FLAIR MR image.
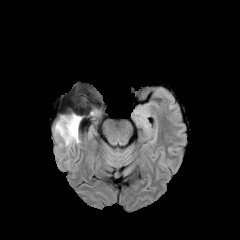
T1-weighted MR.
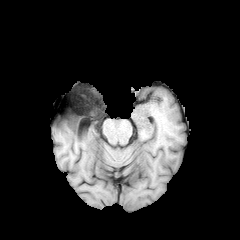
Post-contrast T1-weighted MR.
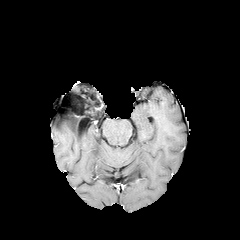
T2-weighted MRI.
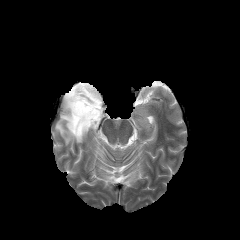
Brain
The edema appears at left=53, top=120, right=81, bottom=147. The non-enhancing tumor core is bounded by left=56, top=111, right=81, bottom=132.